FLAIR MR image.
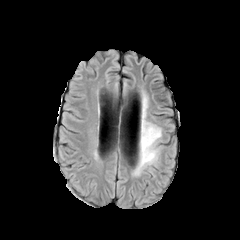
T1-weighted MR.
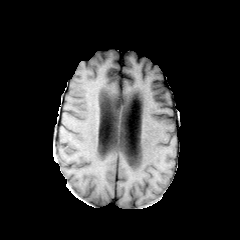
Post-contrast T1-weighted MR.
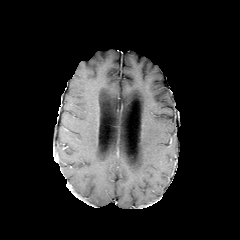
T2-weighted MR.
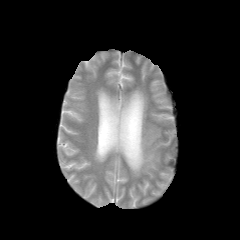
240x240 px, Head
The edema appears at x1=133, y1=94, x2=161, y2=175.